FLAIR magnetic resonance.
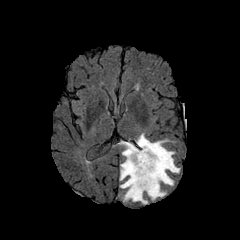
T1-weighted MR.
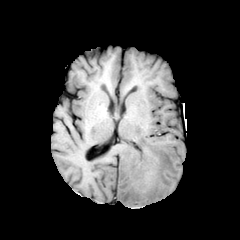
Post-contrast T1-weighted MR image.
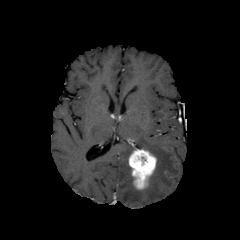
T2-weighted magnetic resonance.
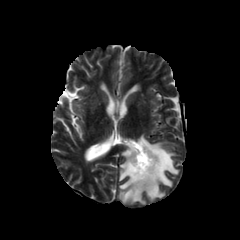
enhancing tumor: <bbox>128, 147, 157, 189</bbox> | edema: <bbox>118, 133, 179, 204</bbox>